Head
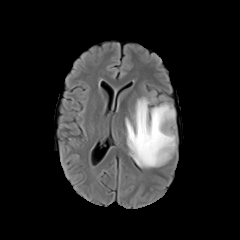
FLAIR magnetic resonance.
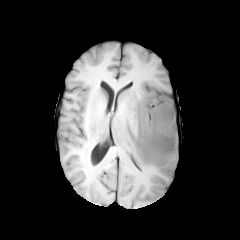
T1-weighted MR image of the same slice.
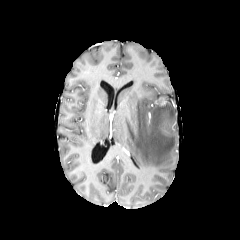
Same slice, post-contrast T1-weighted magnetic resonance.
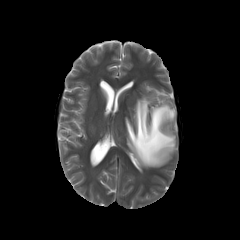
T2-weighted MRI of the same slice.
The non-enhancing tumor core is bounded by bbox=[155, 97, 169, 105]. The edema is at bbox=[123, 90, 178, 169].